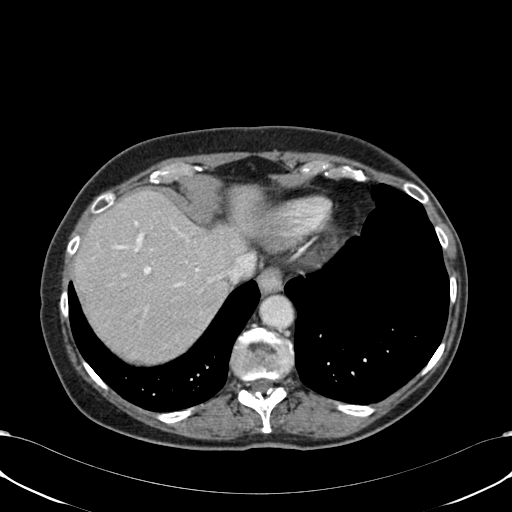
CT slice | 512x512 px
Segmented structures:
* liver: (74,191,249,361)